Field of view 240 mm wide, 1.00 mm slice spacing. Head. 240x240 px.
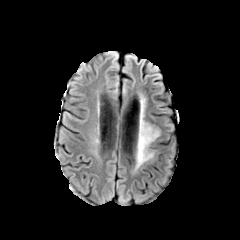
FLAIR magnetic resonance.
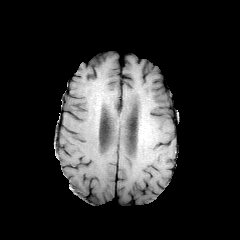
T1-weighted MR of the same slice.
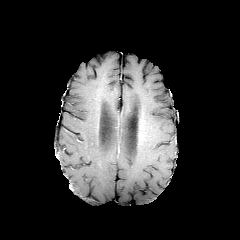
Post-contrast T1-weighted MR of the same slice.
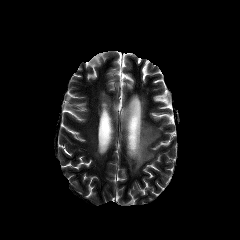
T2-weighted MR image.
Findings:
* edema: x1=134 y1=114 x2=159 y2=167